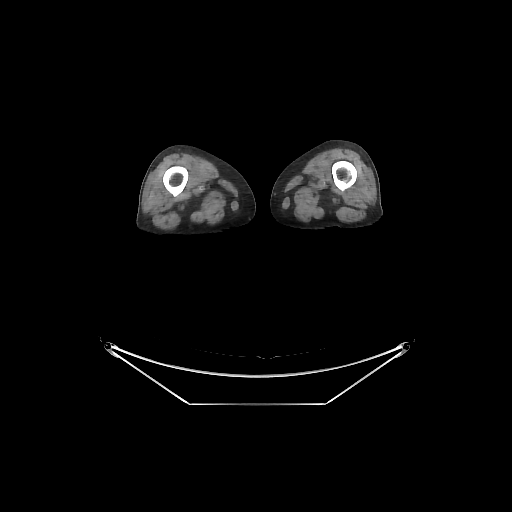 CT image.
{
  "bone": [
    "bbox(332, 161, 356, 191)",
    "bbox(163, 166, 188, 196)"
  ]
}